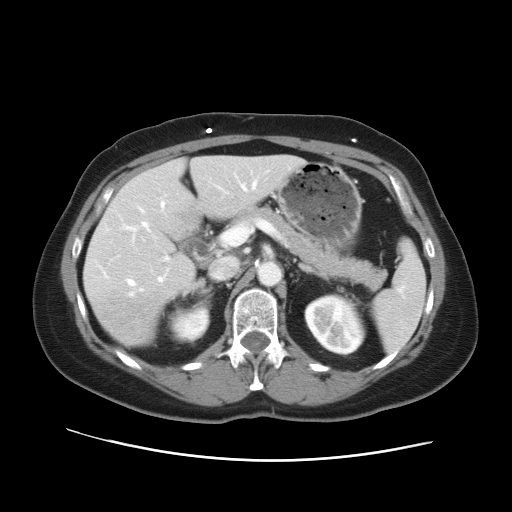 CT slice | 512x512 px | Abdomen
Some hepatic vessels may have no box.
3 hepatic vessel regions appear at bbox(141, 220, 149, 231); bbox(160, 199, 165, 209); bbox(122, 224, 138, 241).